CT

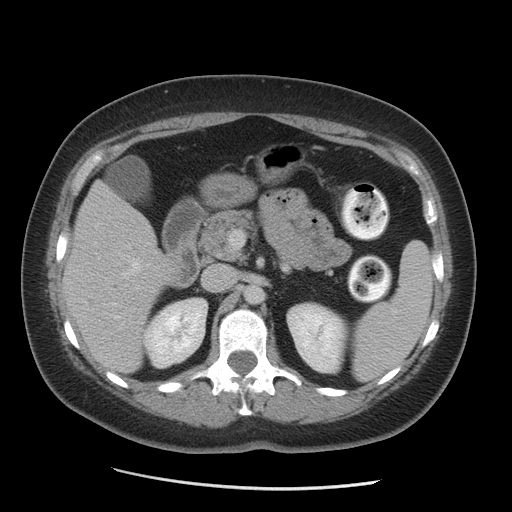
2 kidney regions are located at (289, 306, 343, 369), (151, 305, 204, 361). The liver appears at (62, 181, 179, 375).